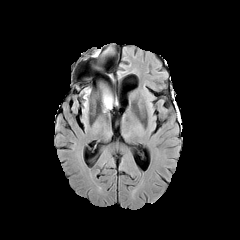
FLAIR MR image.
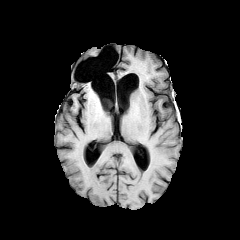
T1-weighted MRI of the same slice.
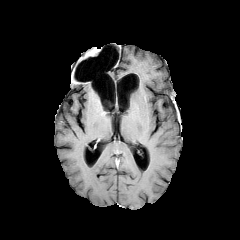
Post-contrast T1-weighted magnetic resonance of the same slice.
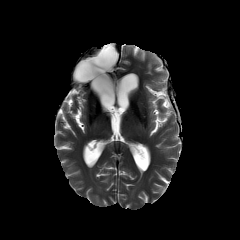
T2-weighted MRI of the same slice.
240x240; Brain
<segmentation>
  <edema>(left=102, top=88, right=114, bottom=111)</edema>
</segmentation>